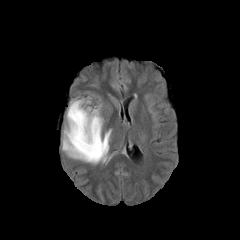
FLAIR MR.
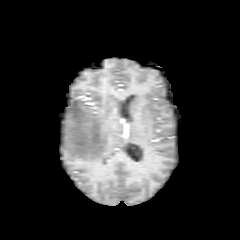
Same slice, T1-weighted MRI.
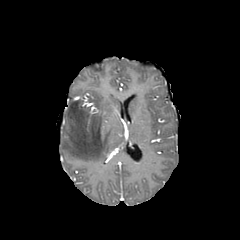
Post-contrast T1-weighted MRI.
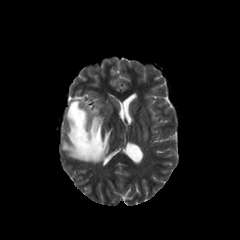
Same slice, T2-weighted MR image.
The edema is at region(62, 100, 111, 162).